CT slice | Abdomen | Field of view 348x348 mm 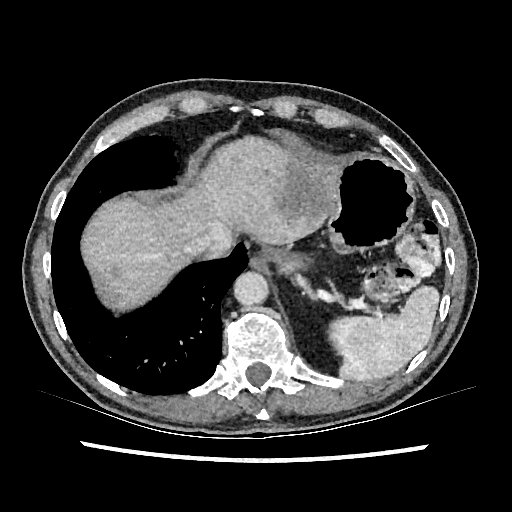
hepatic lesion: (109,265,122,279), (230,154,241,164), (274,172,336,225) | liver: (86,138,338,305), (328,196,336,213)